CT | 512x512 | Slice 36/132

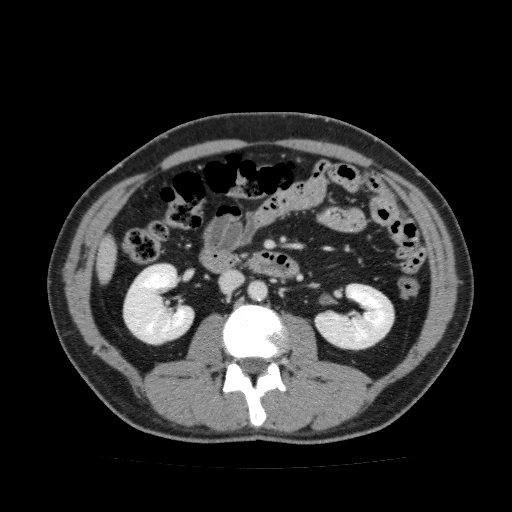 Segmented structures:
* kidney: {"x1": 124, "y1": 264, "x2": 193, "y2": 343}, {"x1": 315, "y1": 284, "x2": 393, "y2": 348}
* liver: {"x1": 96, "y1": 231, "x2": 117, "y2": 283}